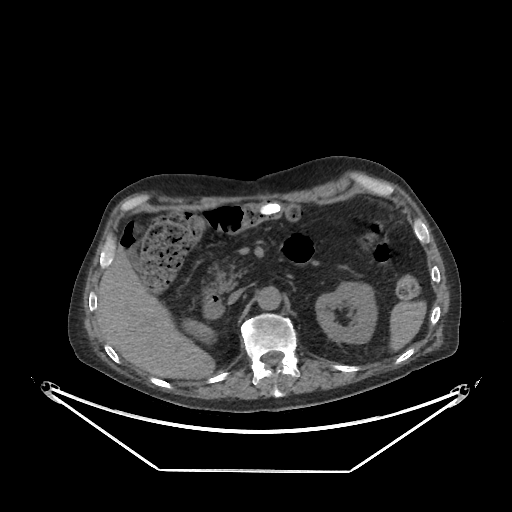
CT slice

kidney:
  - bbox=[315, 282, 377, 343]
liver:
  - bbox=[95, 245, 214, 379]